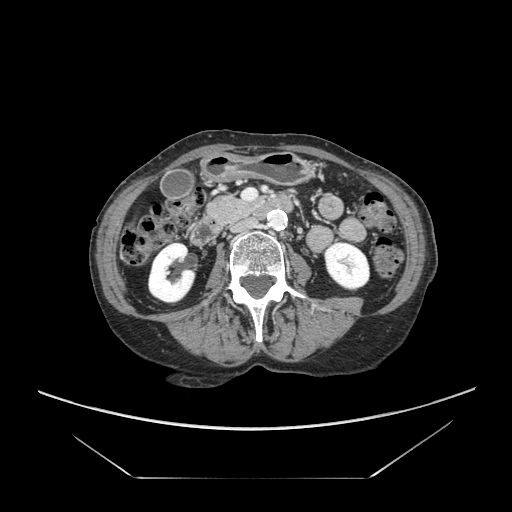

CT image | Abdomen
Pancreas: bounding box 204, 193, 267, 228.